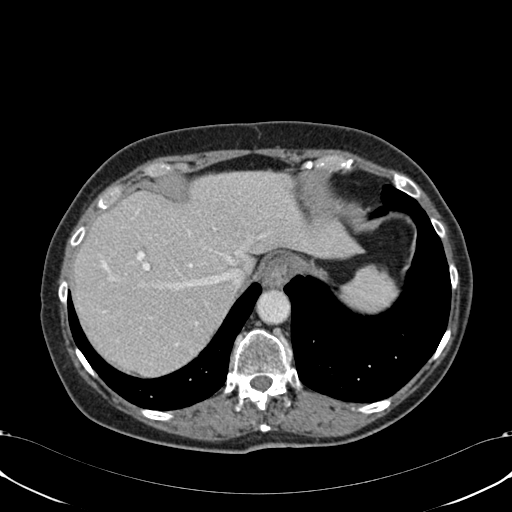

Computed tomography | 512x512
Segmented structures:
- liver: bbox(73, 171, 361, 374)